FLAIR MRI.
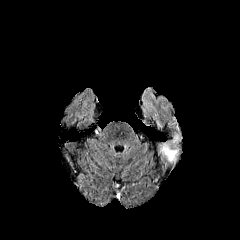
T1-weighted MRI.
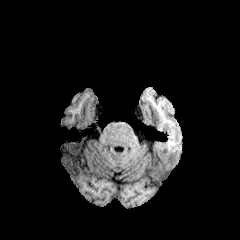
Post-contrast T1-weighted MR.
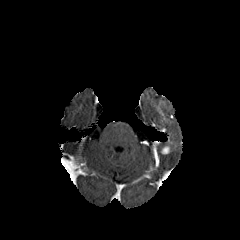
T2-weighted MRI.
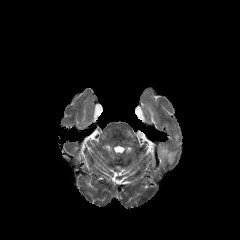
Brain, 240x240 px
{"enhancing_tumor": ["160 145 170 154"], "edema": ["159 132 182 165"]}